Head
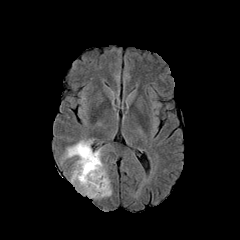
FLAIR MR.
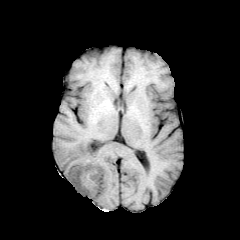
T1-weighted MR.
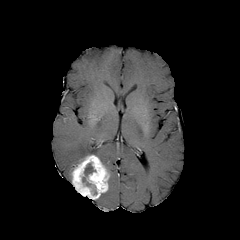
Same slice, post-contrast T1-weighted MRI.
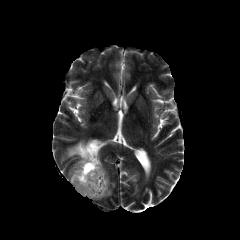
T2-weighted MRI.
The non-enhancing tumor core appears at box(84, 163, 93, 175). 2 edema regions are located at box(100, 188, 111, 197); box(63, 139, 101, 163). The enhancing tumor appears at box(70, 154, 108, 199).